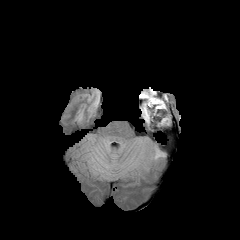
FLAIR MRI.
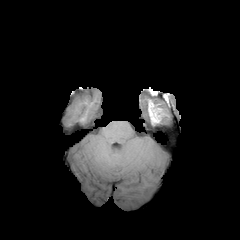
T1-weighted magnetic resonance.
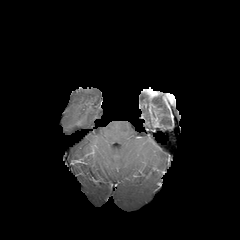
Post-contrast T1-weighted MR image.
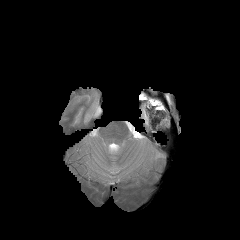
T2-weighted MR image.
Head.
{
  "non-enhancing_tumor_core": [
    "[142,100,161,107]"
  ],
  "edema": [
    "[152,149,165,158]",
    "[139,91,169,131]",
    "[130,137,150,150]",
    "[105,146,115,153]"
  ]
}